Liver; CT; Slice 53 of 155

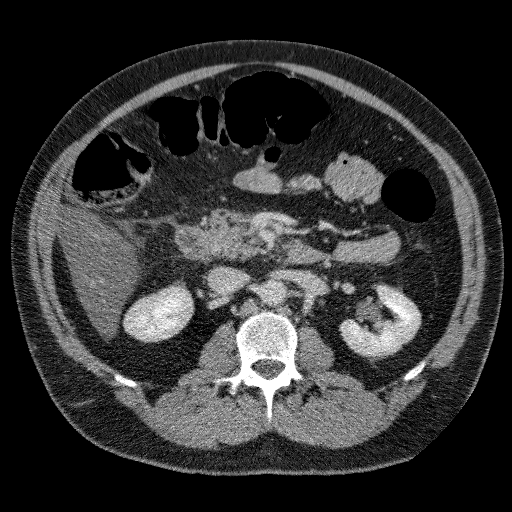

liver:
  - left=58, top=207, right=136, bottom=333
kidney:
  - left=125, top=288, right=191, bottom=338
  - left=341, top=286, right=419, bottom=354